Slice index 185; CT; Abdomen

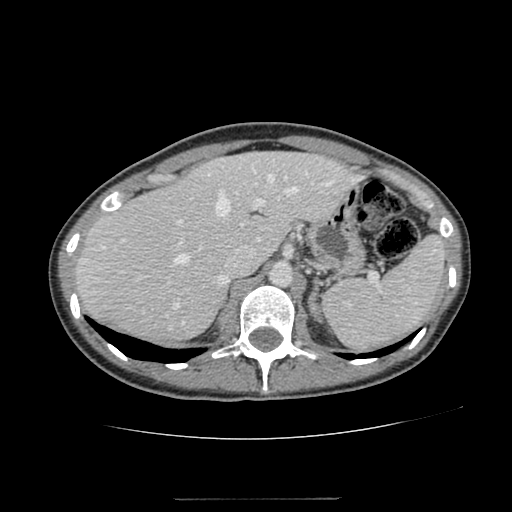 Liver = x1=75 y1=152 x2=364 y2=341.